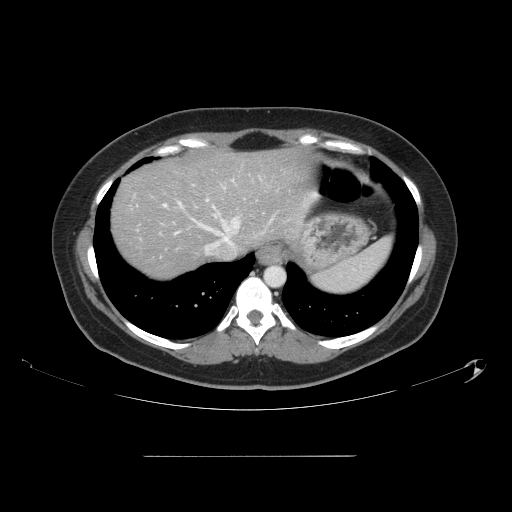
CT slice. Liver.

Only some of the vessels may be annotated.
hepatic vessel: (205, 245, 207, 253), (164, 204, 165, 206), (190, 218, 194, 220), (212, 205, 214, 208), (197, 217, 239, 238), (215, 212, 219, 217), (206, 199, 208, 201)